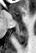 MRI slice. Medial temporal lobe.

Anterior hippocampus — l=11, t=14, r=15, b=18.
Posterior hippocampus — l=15, t=28, r=28, b=45.